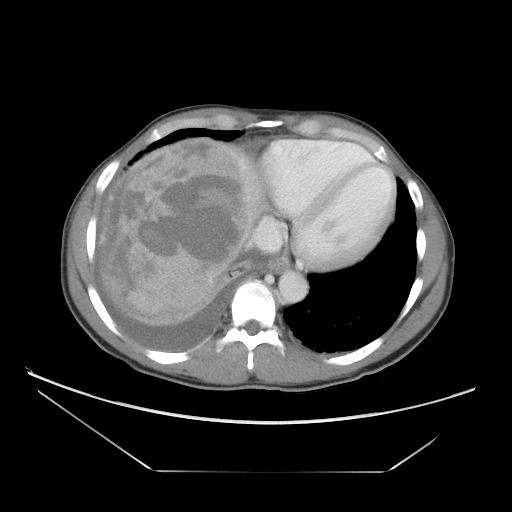 CT, Abdomen
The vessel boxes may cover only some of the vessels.
- liver tumor: rect(98, 141, 255, 324)